MRI | Hippocampus 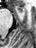
<segmentation>
  <anterior_hippocampus>15,6,22,13</anterior_hippocampus>
</segmentation>